FLAIR MRI.
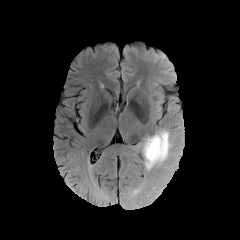
T1-weighted magnetic resonance.
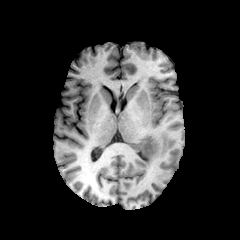
Post-contrast T1-weighted MRI.
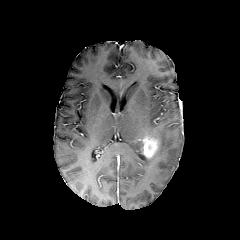
T2-weighted MR.
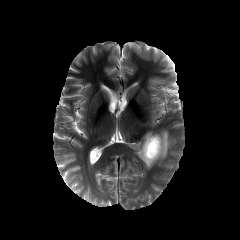
Head, Image size 240x240
enhancing tumor: <box>142,136,157,158</box> | edema: <box>143,129,174,170</box>